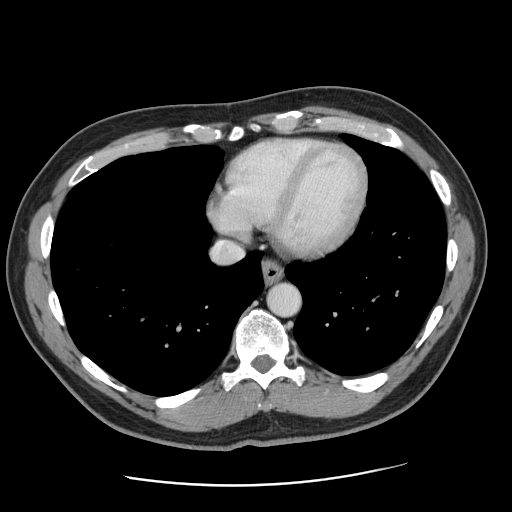
CT scan slice

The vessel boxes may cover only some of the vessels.
hepatic vessel: [x1=212, y1=244, x2=239, y2=262]